320x320
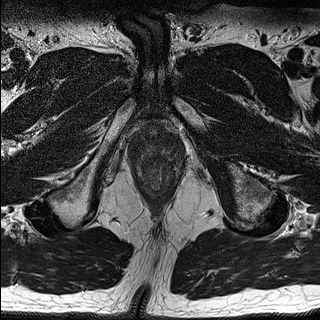
T2-weighted MR image.
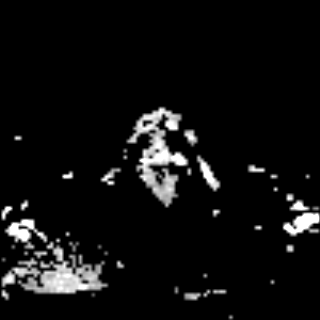
ADC magnetic resonance of the same slice.
Prostate peripheral zone — region(145, 146, 158, 160).